CT scan slice | Image size 512x512

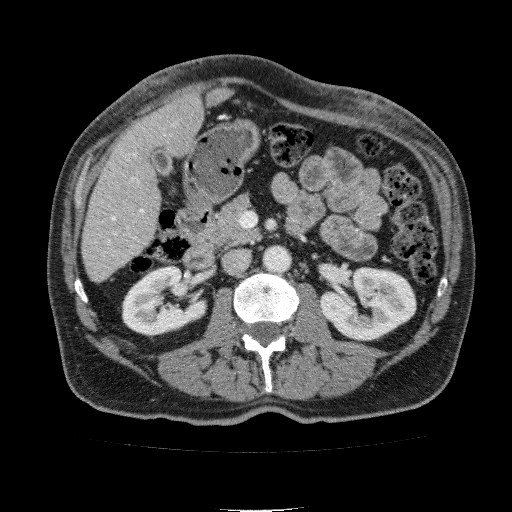

2 liver regions appear at left=82, top=92, right=204, bottom=282; left=206, top=86, right=233, bottom=106. 2 kidney regions appear at left=123, top=267, right=204, bottom=334; left=321, top=268, right=415, bottom=339.